CT slice | 512x512 | Slice index 267 | Liver 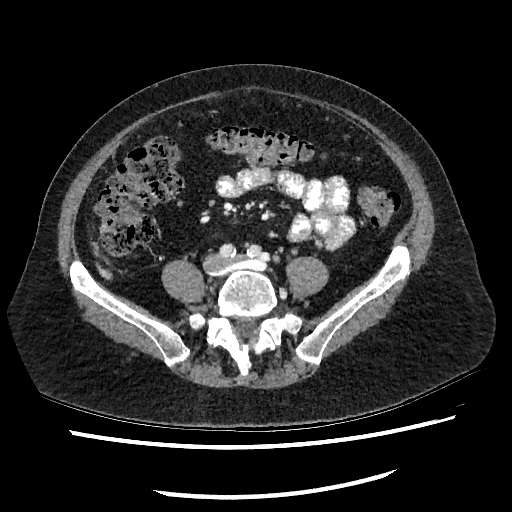

Liver: bounding box 101,269,109,278.